Field of view 437 mm wide, 0.80 mm slice spacing; 512x512 px; Computed tomography 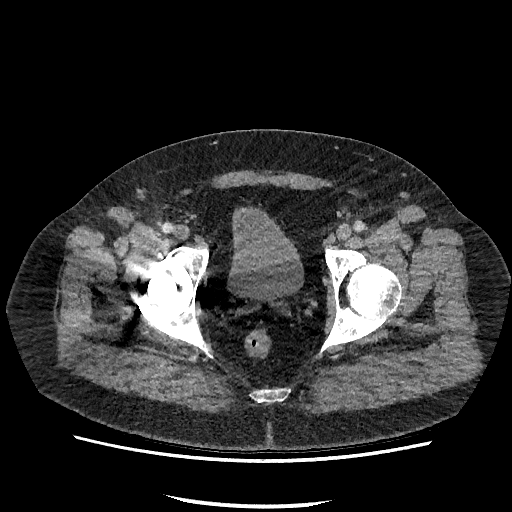
{
  "urinary_bladder": [
    "x1=228 y1=206 x2=303 y2=303"
  ]
}